Image size 240x240
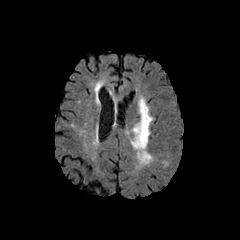
FLAIR magnetic resonance.
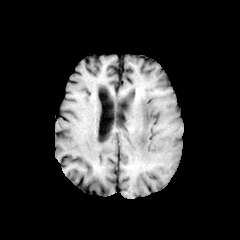
T1-weighted magnetic resonance.
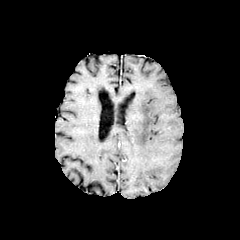
Post-contrast T1-weighted MR image.
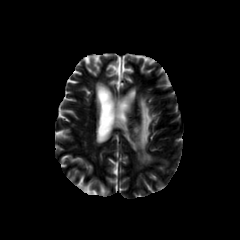
T2-weighted MR.
edema:
  - {"x1": 124, "y1": 96, "x2": 155, "y2": 164}